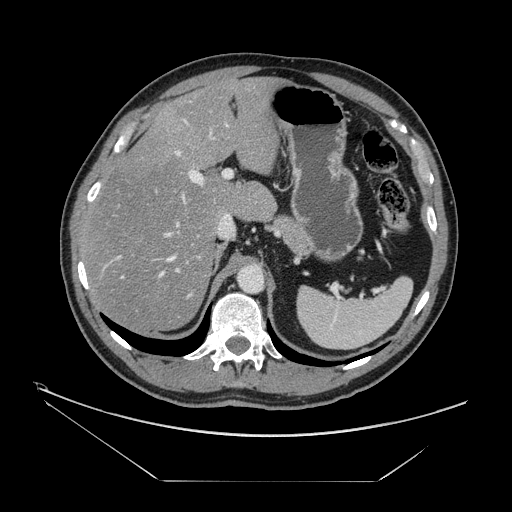 CT scan slice

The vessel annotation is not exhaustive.
6 hepatic vessel regions are bounded by (190, 171, 198, 181), (167, 233, 169, 235), (169, 257, 173, 260), (183, 197, 184, 200), (160, 273, 162, 275), (176, 151, 179, 154).